512x512 px; Slice index 97; CT image
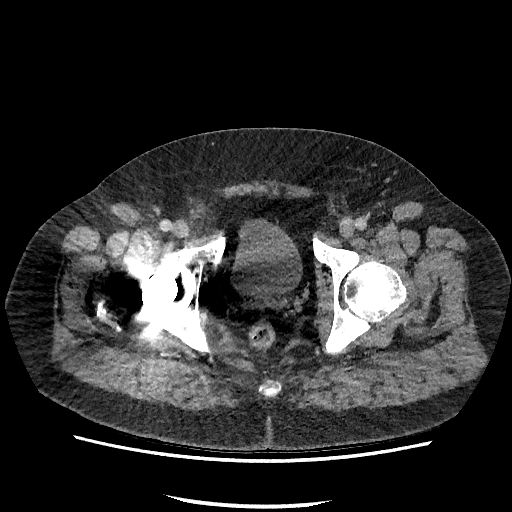
• urinary bladder: l=232, t=218, r=302, b=300